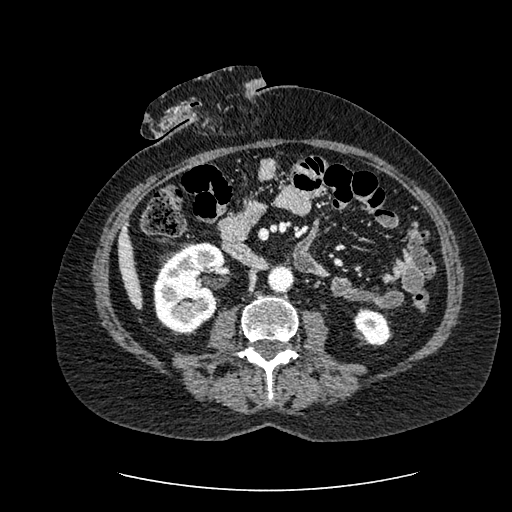

Liver, Computed tomography
kidney: region(355, 310, 389, 344); region(154, 243, 223, 332) | liver: region(118, 223, 142, 307)